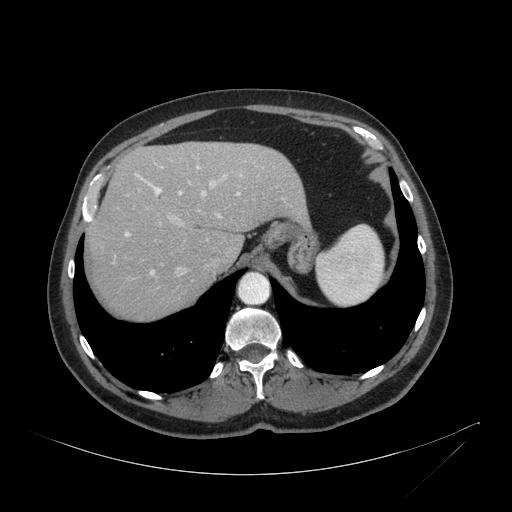

CT image.
{"liver": ["x1=86, y1=142, x2=306, y2=319"]}